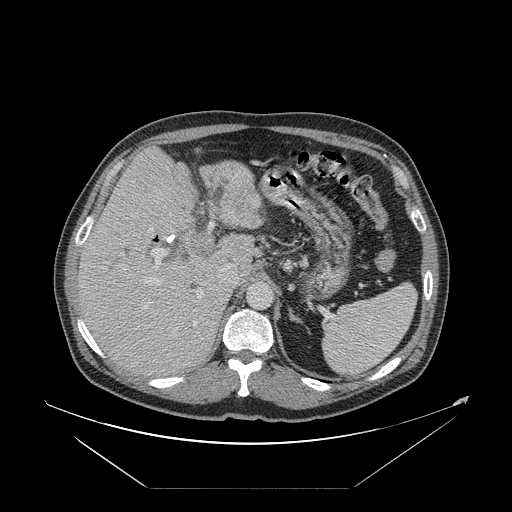
Liver; CT scan slice
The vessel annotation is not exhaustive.
Segmented structures:
* hepatic vessel: box(144, 302, 149, 308); box(151, 248, 167, 269); box(172, 329, 176, 333); box(160, 235, 174, 243); box(211, 264, 239, 291); box(120, 265, 124, 269); box(189, 206, 192, 207); box(190, 290, 202, 297); box(149, 229, 154, 236); box(145, 279, 159, 284); box(193, 321, 196, 325); box(120, 253, 123, 255)
* liver tumor: box(189, 185, 252, 241)